CT scan slice | Slice 41/100 | Image width 400 mm

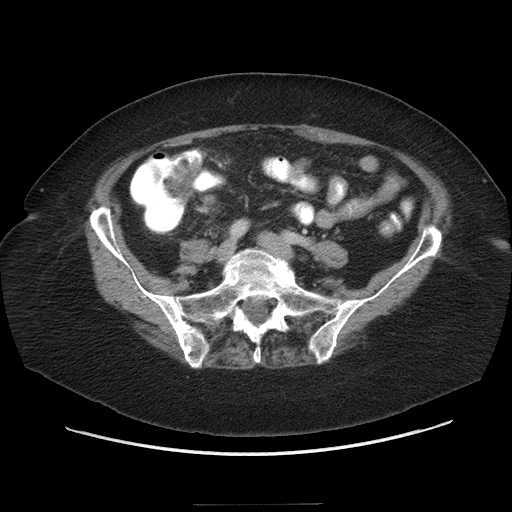
The colon tumor appears at 164 157 200 201.